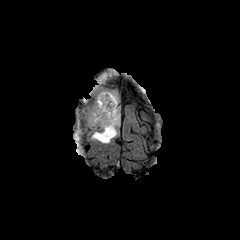
FLAIR MR.
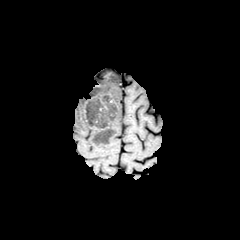
Same slice, T1-weighted magnetic resonance.
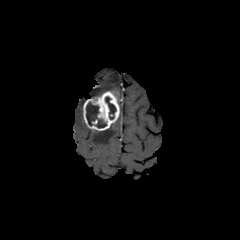
Same slice, post-contrast T1-weighted MRI.
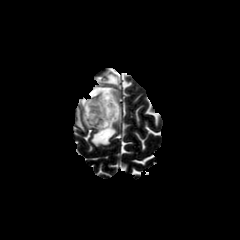
T2-weighted MR.
Segmented structures:
- non-enhancing tumor core: region(97, 119, 106, 128); region(86, 103, 98, 125); region(105, 97, 115, 114)
- enhancing tumor: region(83, 90, 120, 130)
- edema: region(89, 87, 111, 96); region(104, 74, 115, 82); region(91, 117, 120, 145)